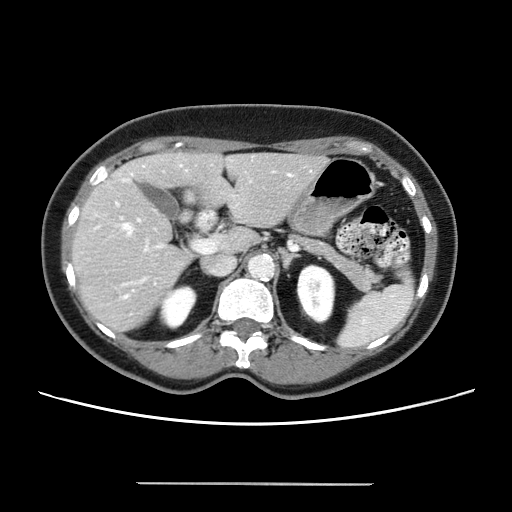
512x512. CT image. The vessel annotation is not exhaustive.
2 hepatic vessel regions are located at 158 246 160 247, 123 224 131 233.